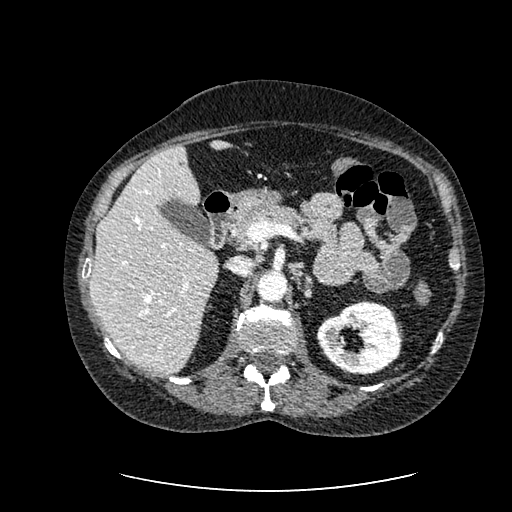 512x512 px, CT scan slice

2 liver regions appear at (210, 139, 229, 148), (93, 146, 217, 373). The kidney lies within (318, 302, 400, 373).